Slice index 233, Field of view 360 mm wide, 1.25 mm slice spacing, CT slice, 512x512
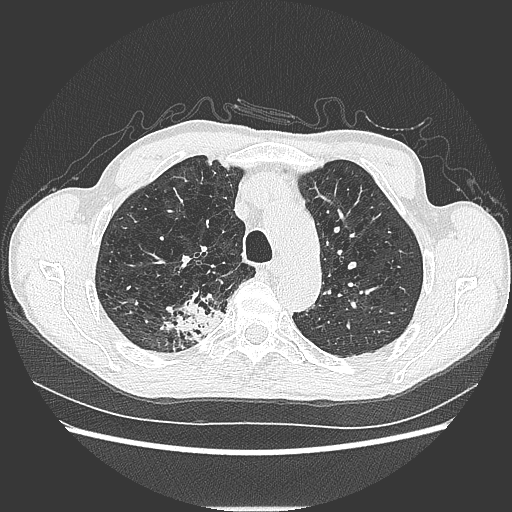

{"lung_tumor": ["[159, 288, 228, 351]"]}